FLAIR magnetic resonance.
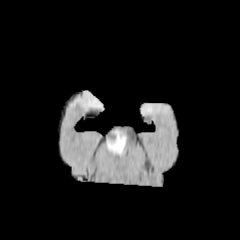
T1-weighted MR.
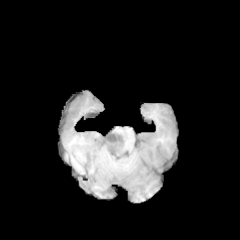
Post-contrast T1-weighted MR image.
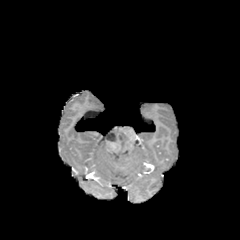
T2-weighted MR.
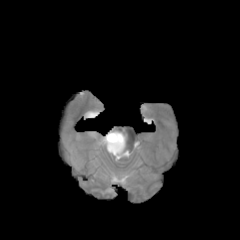
Head; 240x240
<segmentation>
  <edema>box(109, 127, 127, 147)</edema>
  <enhancing_tumor>box(106, 141, 118, 147)</enhancing_tumor>
  <non-enhancing_tumor_core>box(105, 132, 124, 152)</non-enhancing_tumor_core>
</segmentation>